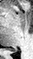 33x59 px. MR image.

posterior_hippocampus:
  - <box>8,49,16,51</box>